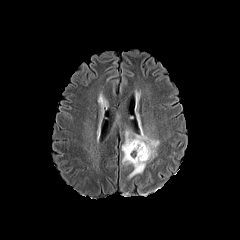
FLAIR MRI.
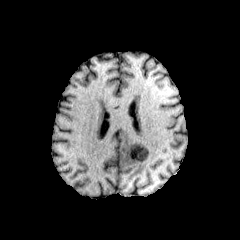
T1-weighted MR image.
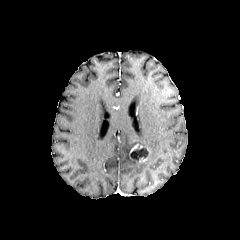
Post-contrast T1-weighted MR image of the same slice.
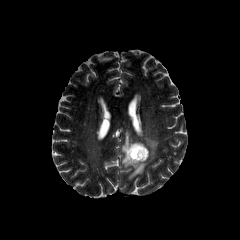
T2-weighted MRI of the same slice.
Brain
non-enhancing tumor core: x1=130 y1=147 x2=148 y2=161 | edema: x1=121 y1=114 x2=159 y2=179